512x512 | Computed tomography

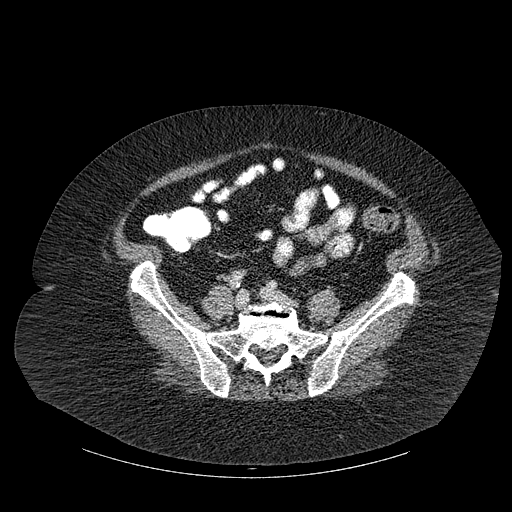
bone:
  - x1=130, y1=261, x2=414, y2=397